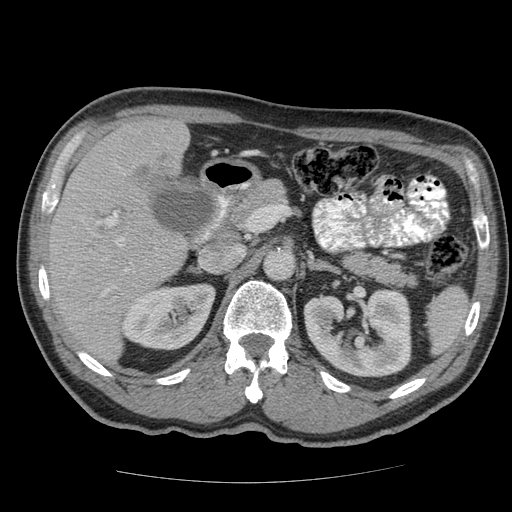
Abdomen | CT slice
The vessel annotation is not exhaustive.
Liver tumor: bounding box (137,166,149,174).
Hepatic vessel: bounding box (97,212,117,226), (102,291,106,295), (123,270,126,273).